CT slice; Slice 22/87
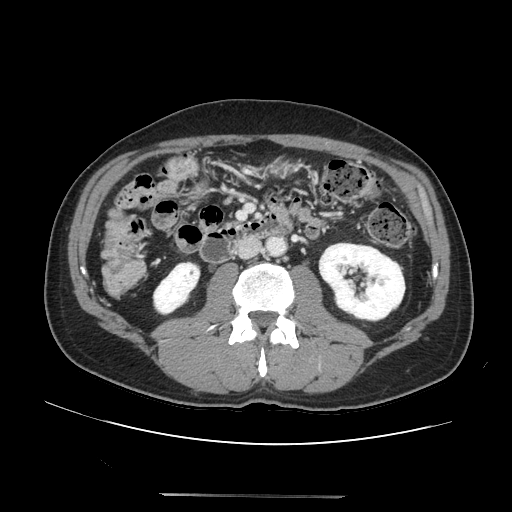
pancreas:
  - rect(221, 222, 238, 229)